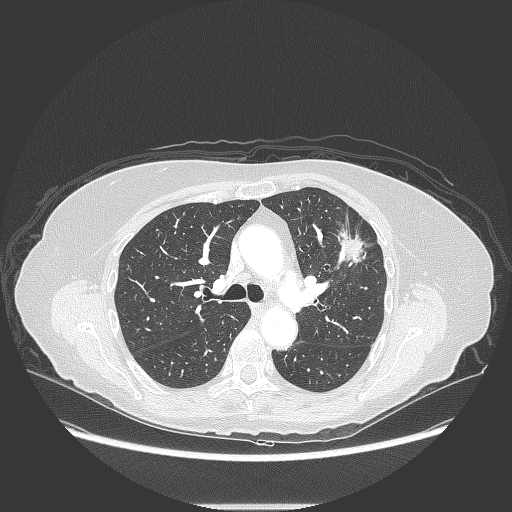 Chest; CT; 512x512

<segmentation>
  <lung_tumor>(x1=333, y1=217, x2=373, y2=269)</lung_tumor>
</segmentation>